Slice index 513, CT image

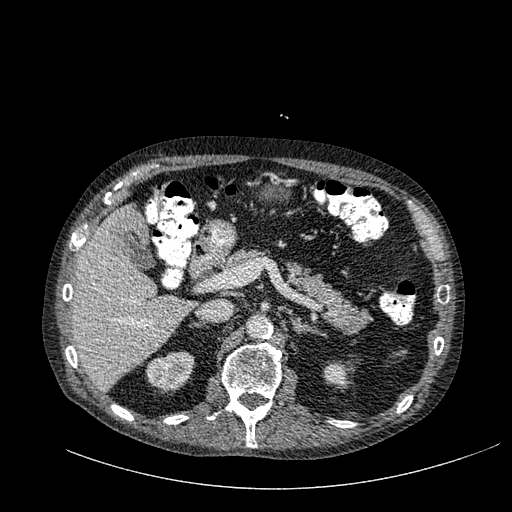 - focal liver lesion: [x1=107, y1=213, x2=146, y2=260]
- liver: [x1=74, y1=205, x2=192, y2=389]
- kidney: [x1=323, y1=363, x2=352, y2=388], [x1=145, y1=351, x2=194, y2=391]